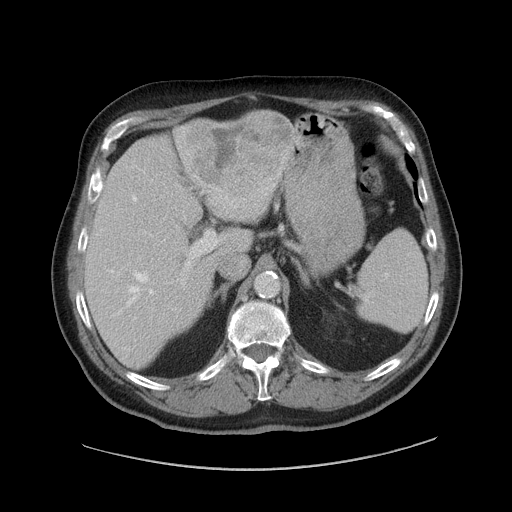
CT scan slice | Liver
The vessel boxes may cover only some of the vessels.
Liver tumor: (x1=185, y1=112, x2=293, y2=198).
Hepatic vessel: (x1=162, y1=242, x2=175, y2=244), (x1=132, y1=196, x2=136, y2=200), (x1=162, y1=248, x2=164, y2=250), (x1=149, y1=290, x2=152, y2=293), (x1=225, y1=196, x2=226, y2=198), (x1=180, y1=231, x2=218, y2=285), (x1=129, y1=287, x2=138, y2=293), (x1=174, y1=249, x2=177, y2=251), (x1=173, y1=255, x2=175, y2=256), (x1=127, y1=295, x2=135, y2=305), (x1=135, y1=272, x2=147, y2=281).